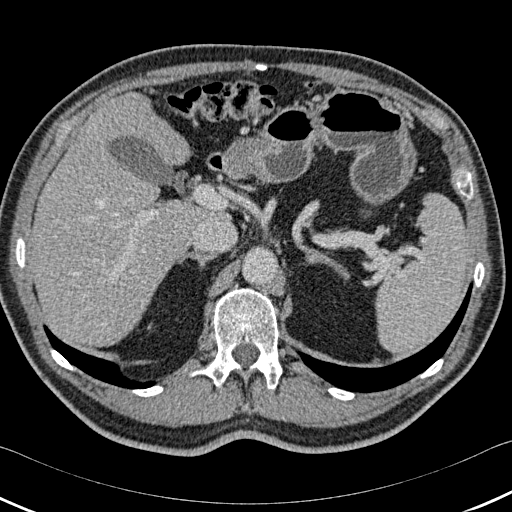 512x512 px, Abdomen, CT image
liver:
  - 33, 92, 221, 346
bone:
  - 190, 289, 281, 389
  - 474, 262, 484, 286
  - 420, 359, 443, 378
  - 50, 350, 73, 370
  - 456, 172, 472, 198
  - 328, 388, 354, 400
  - 13, 238, 24, 267
  - 132, 386, 162, 396
lung:
  - 296, 282, 472, 392
  - 43, 325, 156, 388